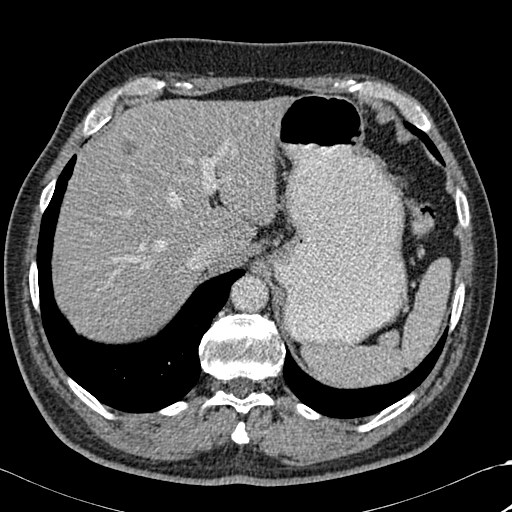
CT image. Image size 512x512.
Bone: bounding box <box>232,422,248,443</box>, <box>349,81,429,130</box>, <box>199,314,285,412</box>, <box>160,402,186,415</box>, <box>359,395,414,431</box>, <box>40,181,54,210</box>, <box>456,190,468,226</box>, <box>84,107,110,133</box>, <box>297,404,319,419</box>, <box>68,379,111,418</box>, <box>29,263,38,307</box>, <box>451,284,464,327</box>, <box>138,80,163,92</box>.
Lung: bounding box <box>403,121,444,165</box>, <box>37,155,244,412</box>, <box>283,328,447,418</box>.
Liver: bounding box <box>52,98,287,341</box>, <box>214,253,236,266</box>.
Liver lesion: bounding box <box>122,139,137,155</box>.